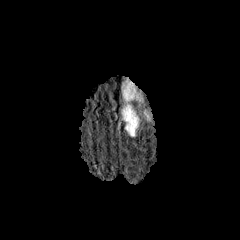
FLAIR MR image.
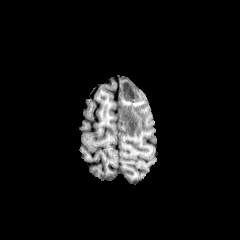
T1-weighted MRI.
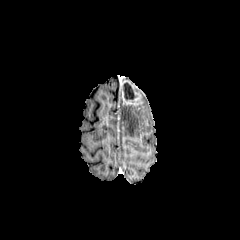
Post-contrast T1-weighted MRI of the same slice.
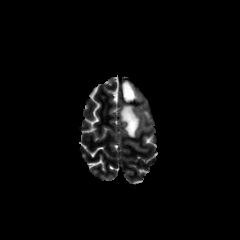
T2-weighted MR of the same slice.
Head | 240x240 px
2 edema regions appear at box=[144, 112, 152, 120]; box=[121, 105, 139, 137]. The non-enhancing tumor core is bounded by box=[123, 82, 138, 99]. The enhancing tumor is at box=[121, 80, 144, 105].